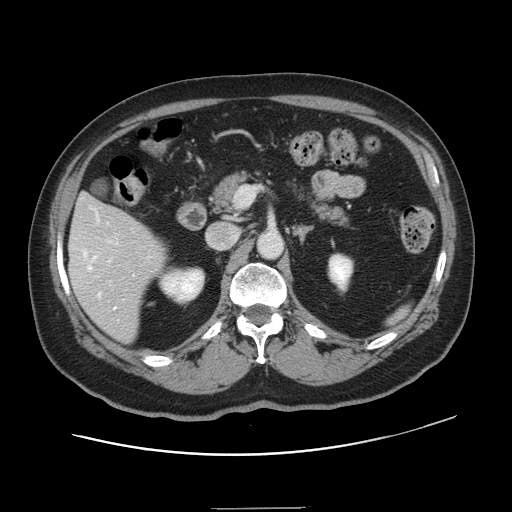
Abdomen; CT
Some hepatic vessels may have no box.
Hepatic vessel: bbox(114, 240, 117, 244); bbox(108, 259, 110, 261); bbox(88, 265, 91, 269); bbox(89, 206, 98, 222); bbox(98, 292, 101, 296); bbox(83, 252, 86, 257); bbox(108, 241, 112, 243); bbox(92, 256, 96, 260).